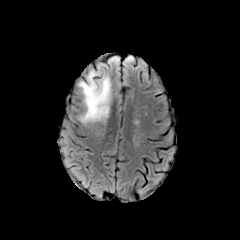
FLAIR MRI.
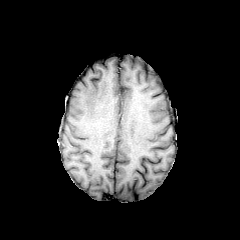
Same slice, T1-weighted MR.
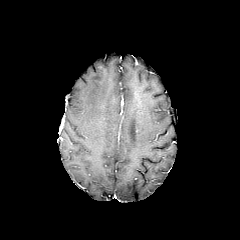
Post-contrast T1-weighted MR of the same slice.
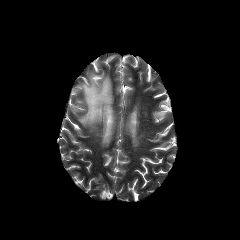
T2-weighted magnetic resonance.
240x240 px.
Edema: bbox(78, 68, 111, 124).